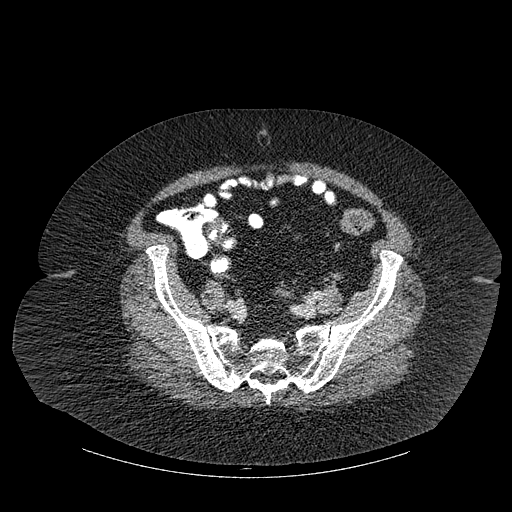
CT

bone: x1=146 y1=245 x2=402 y2=403